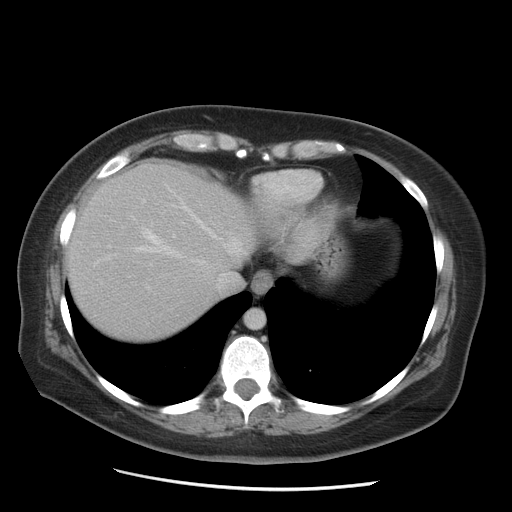

Liver; 512x512; CT slice

liver: 258, 206, 280, 224; 67, 163, 255, 338; 293, 217, 308, 235; 275, 214, 297, 236